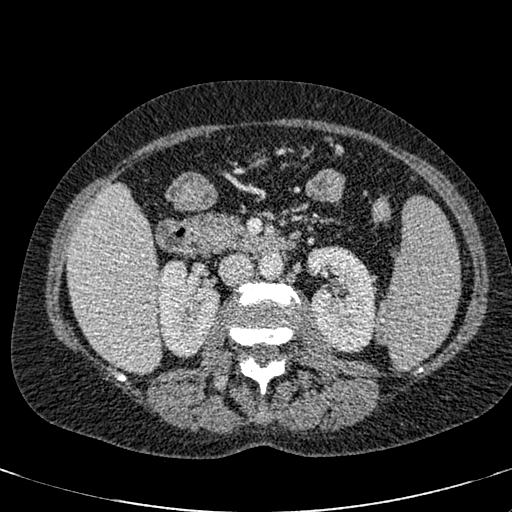 CT scan slice
Annotated regions:
* liver: 66, 184, 159, 372
* kidney: 308, 247, 374, 351; 158, 261, 218, 356